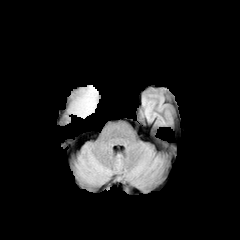
FLAIR MR.
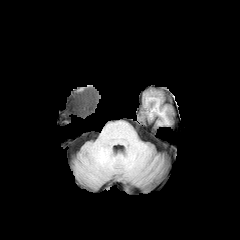
Same slice, T1-weighted MR image.
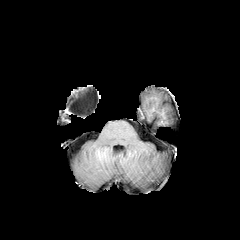
Post-contrast T1-weighted MRI.
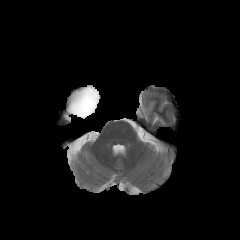
T2-weighted MRI.
240x240
Segmented structures:
- non-enhancing tumor core: <bbox>68, 85, 98, 117</bbox>